CT image; Slice 28/121

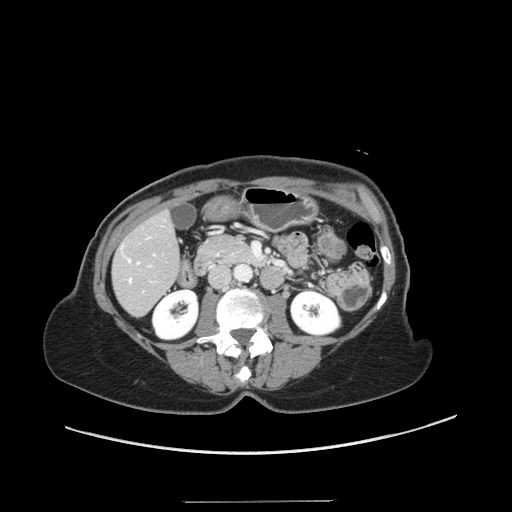
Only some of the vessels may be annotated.
3 hepatic vessel regions are located at <box>129,278,131,281</box>, <box>147,237,149,238</box>, <box>128,258,130,261</box>.